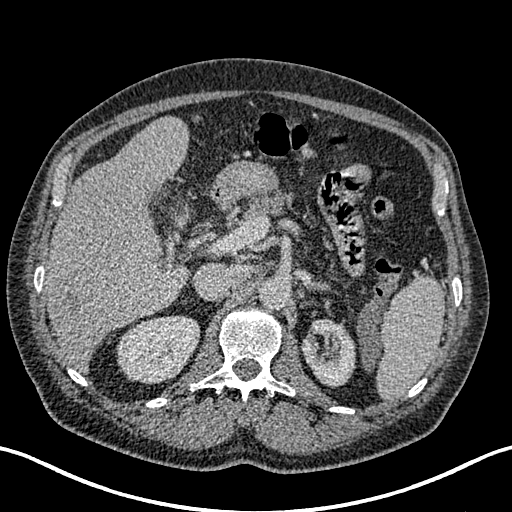
CT. 512x512 px. Focal liver lesion at (54,287,80,322).
Kidney at (118,316,199,382), (302,320,354,385).
Liver at (46,117,189,372).